FLAIR MR.
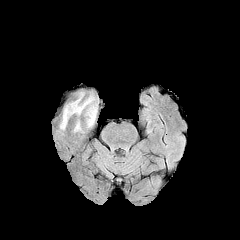
T1-weighted MR image.
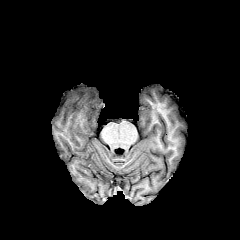
Post-contrast T1-weighted MR.
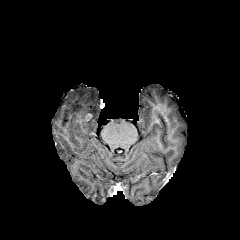
T2-weighted magnetic resonance.
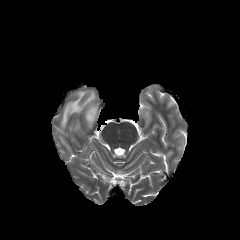
240x240 px.
Edema = 74:120:84:132, 60:92:98:130.